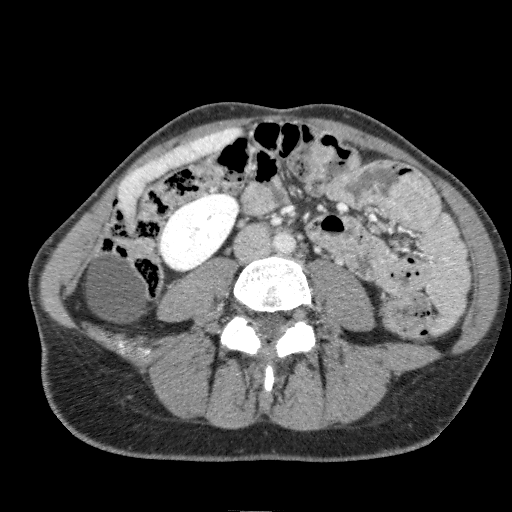
CT image
• kidney: 160 194 237 269
• liver: 119 128 240 233